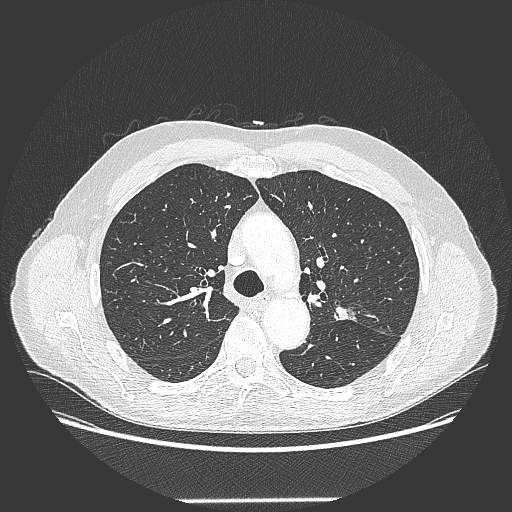 Computed tomography; Chest
Annotated regions:
- lung tumor: left=334, top=307, right=356, bottom=321